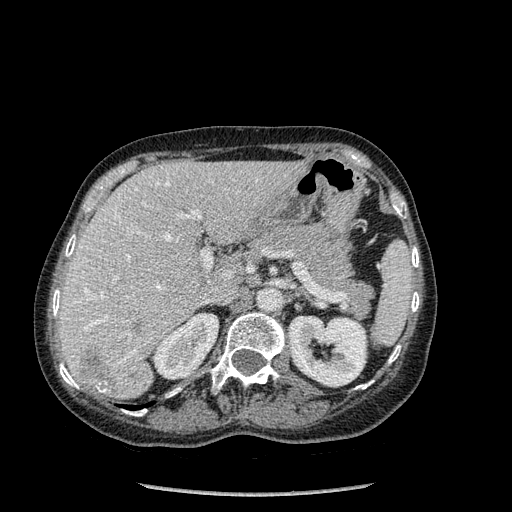

Abdomen | CT | 512x512 px
focal_liver_lesion:
  - (80,349,117,392)
bone:
  - (392,199,406,218)
  - (410,292,419,311)
  - (388,345,400,363)
  - (354,380,373,389)
  - (59,363,78,388)
  - (65,234,76,257)
  - (410,246,419,267)
  - (52,288,61,316)
  - (165,387,181,397)
  - (208,312,284,393)
  - (122,409,147,416)
liver:
  - (60,161,305,399)
  - (223,255,235,269)
kidney:
  - (154,313,218,378)
  - (289,316,365,386)